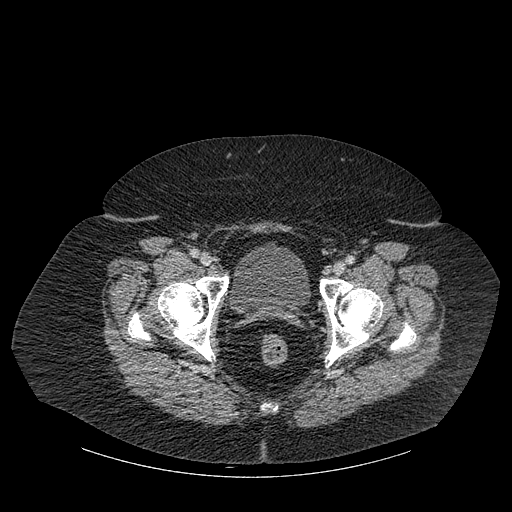
Lower abdomen, Computed tomography
The urinary bladder appears at {"x1": 231, "y1": 242, "x2": 311, "y2": 322}. 5 bone regions are bounded by {"x1": 158, "y1": 276, "x2": 228, "y2": 360}, {"x1": 390, "y1": 323, "x2": 415, "y2": 350}, {"x1": 128, "y1": 313, "x2": 150, "y2": 340}, {"x1": 261, "y1": 403, "x2": 277, "y2": 410}, {"x1": 320, "y1": 279, "x2": 383, "y2": 366}.